Computed tomography 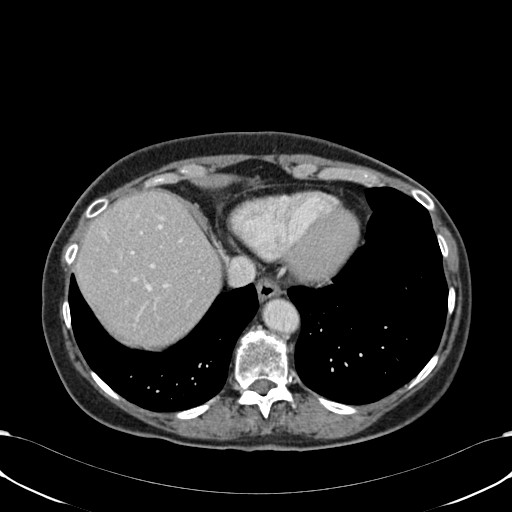

Annotated regions:
• liver: 77, 191, 221, 346